Computed tomography | Slice 32/81

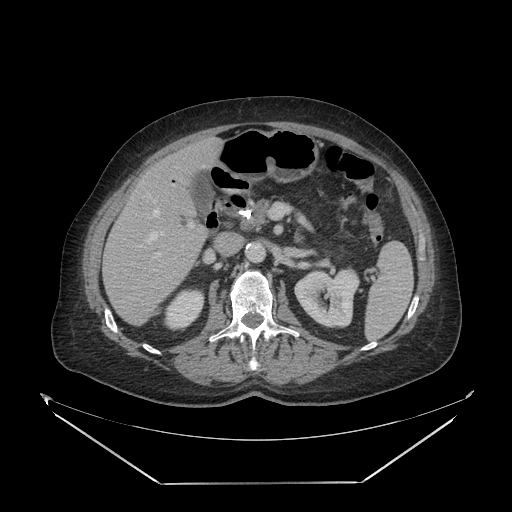 Pancreas: <box>242,203,259,230</box>.
Pancreatic tumor: <box>255,200,268,224</box>.